FLAIR magnetic resonance.
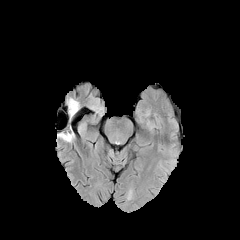
T1-weighted magnetic resonance.
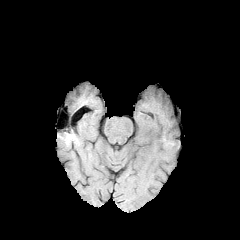
Post-contrast T1-weighted MR.
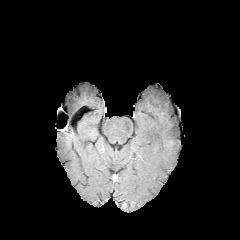
T2-weighted MR image.
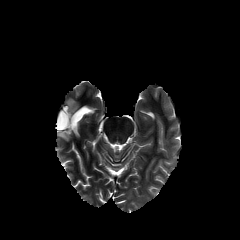
Image size 240x240; Head
2 edema regions appear at [67, 98, 79, 119], [59, 126, 74, 141].